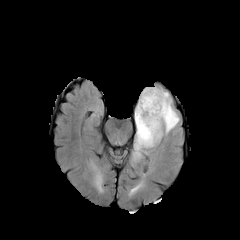
FLAIR MR.
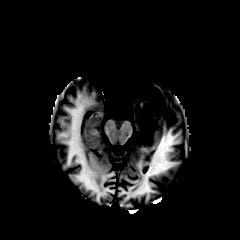
T1-weighted MRI.
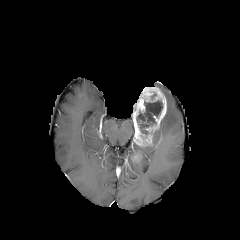
Same slice, post-contrast T1-weighted MR image.
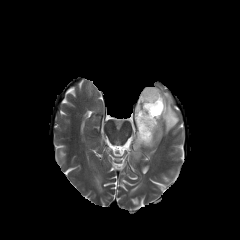
Same slice, T2-weighted magnetic resonance.
Brain
Non-enhancing tumor core = [136,100,162,134].
Edema = [134,142,144,152], [145,87,179,148].
Enhancing tumor = [134,87,166,146].